240x240; Slice 105/155
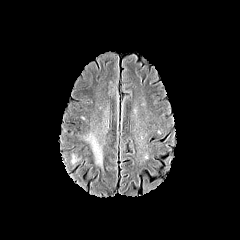
FLAIR magnetic resonance.
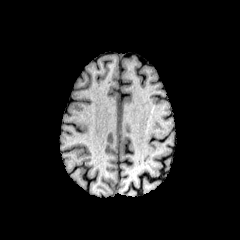
T1-weighted MR image of the same slice.
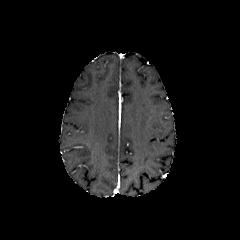
Post-contrast T1-weighted magnetic resonance.
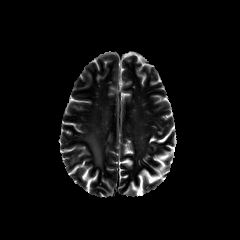
T2-weighted MR.
The edema is at (86,134,102,165).